Field of view 240 mm wide, 1.00 mm slice spacing. Slice index 61.
FLAIR MRI.
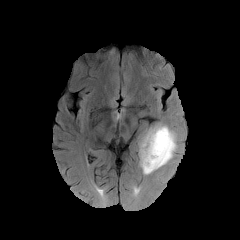
T1-weighted magnetic resonance.
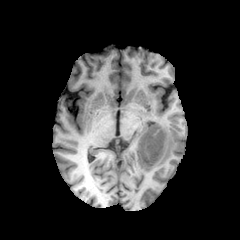
Post-contrast T1-weighted MRI.
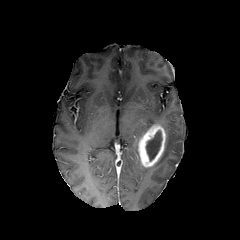
T2-weighted MR.
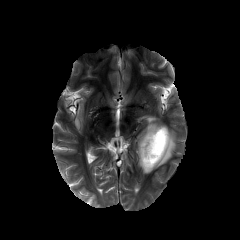
Findings:
* non-enhancing tumor core: box(146, 130, 162, 161)
* edema: box(137, 122, 177, 175)
* enhancing tumor: box(138, 124, 166, 167)